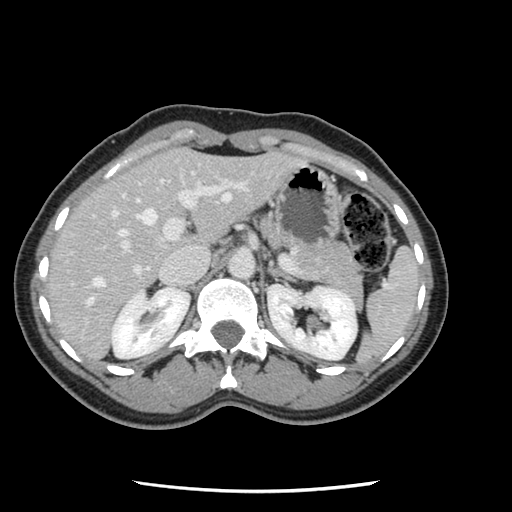
CT image, Image size 512x512
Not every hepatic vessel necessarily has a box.
Findings:
* hepatic vessel: l=234, t=183, r=244, b=188; l=222, t=193, r=229, b=200; l=112, t=211, r=117, b=215; l=223, t=180, r=228, b=185; l=137, t=209, r=155, b=223; l=119, t=229, r=128, b=247; l=134, t=266, r=140, b=272; l=178, t=183, r=218, b=205; l=87, t=297, r=92, b=303; l=163, t=218, r=181, b=239; l=93, t=277, r=103, b=286